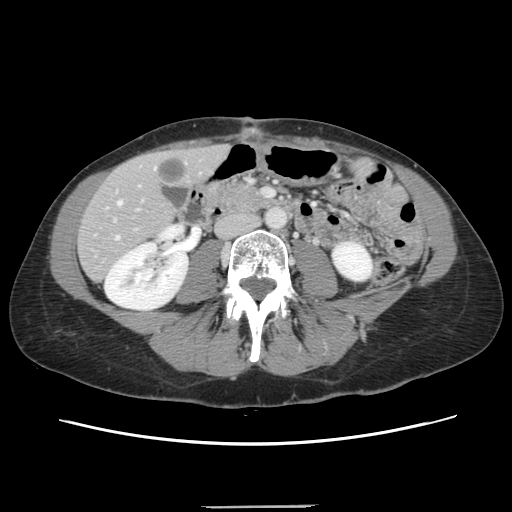 CT slice

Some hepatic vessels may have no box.
<segmentation>
  <liver_tumor>box(159, 158, 185, 182)</liver_tumor>
  <hepatic_vessel>box(115, 236, 118, 238); box(117, 200, 121, 204); box(113, 219, 115, 220); box(154, 167, 155, 169)</hepatic_vessel>
</segmentation>